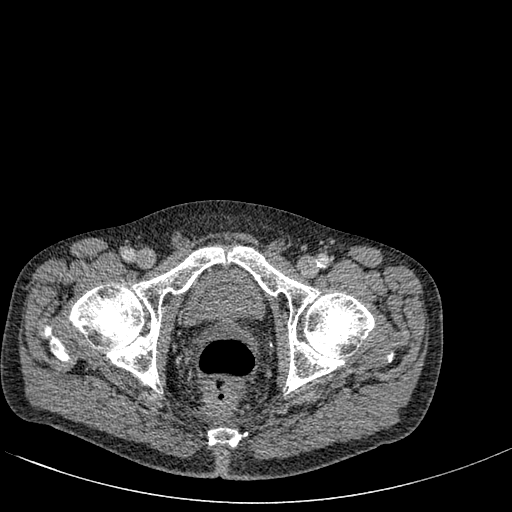

Lower abdomen, Computed tomography
<segmentation>
  <urinary_bladder>x1=178, y1=263, x2=266, y2=327</urinary_bladder>
</segmentation>